CT.
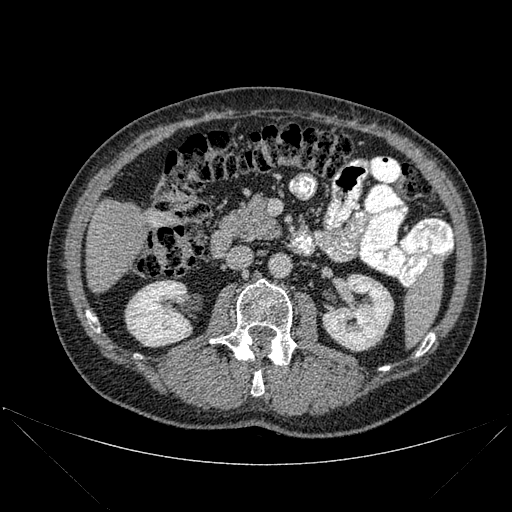
* bone: 416:333:434:355, 210:279:296:365, 251:370:263:395, 86:311:97:331
* kidney: 125:281:191:346, 323:275:393:350
* liver: 86:200:147:292